CT

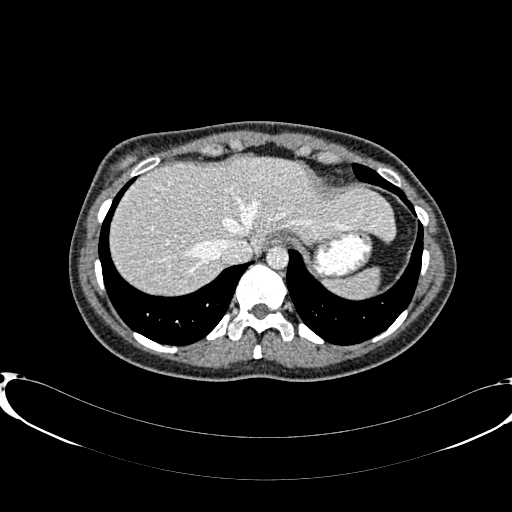 Annotated regions:
• liver: (x1=110, y1=156, x2=394, y2=293)